FLAIR MR.
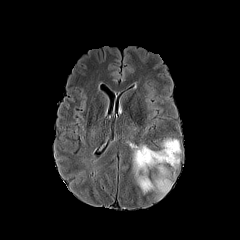
T1-weighted MR image.
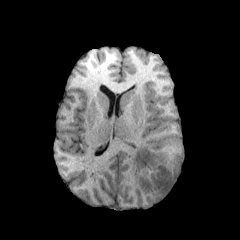
Post-contrast T1-weighted magnetic resonance.
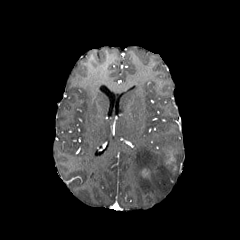
T2-weighted magnetic resonance.
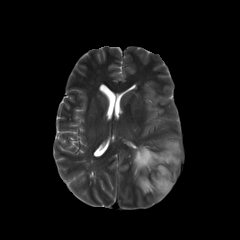
Brain.
enhancing tumor: (x1=141, y1=169, x2=150, y2=179), (x1=165, y1=147, x2=176, y2=164) | edema: (x1=133, y1=140, x2=178, y2=199), (x1=171, y1=155, x2=179, y2=168)